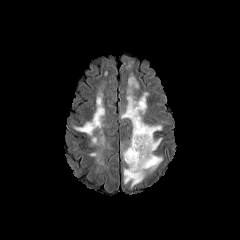
FLAIR MR.
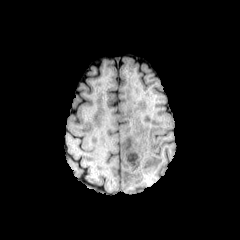
Same slice, T1-weighted magnetic resonance.
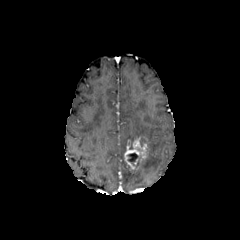
Post-contrast T1-weighted MR image of the same slice.
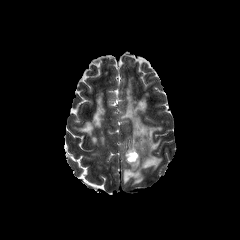
Same slice, T2-weighted magnetic resonance.
240x240 px.
Edema: bounding box 128,78,139,88; 121,90,162,188; 74,97,104,136.
Non-enhancing tumor core: bounding box 127,152,137,165.
Enhancing tumor: bounding box 124,136,148,169.